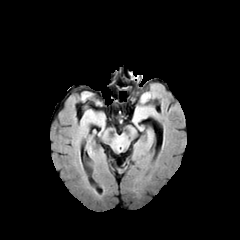
FLAIR MR image.
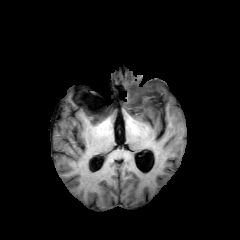
Same slice, T1-weighted MR image.
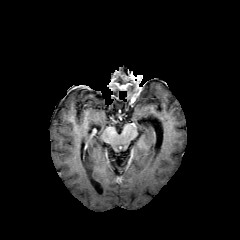
Post-contrast T1-weighted MR of the same slice.
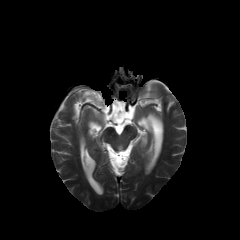
T2-weighted MR image of the same slice.
240x240 px
edema:
  - 135, 129, 153, 149
  - 148, 111, 160, 120
  - 133, 88, 157, 130